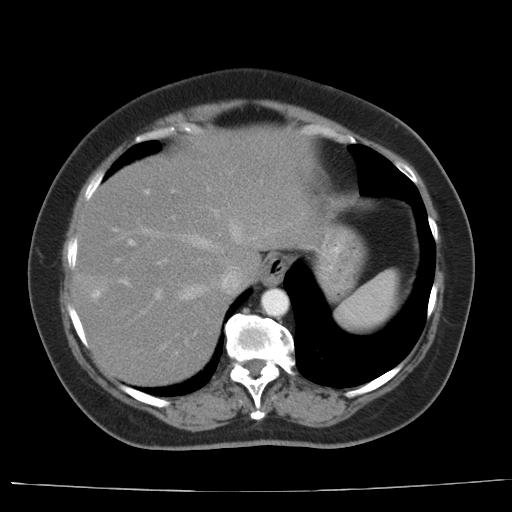
CT slice | Abdomen | 512x512 px

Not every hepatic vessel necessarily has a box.
Hepatic vessel — (x1=92, y1=292, x2=97, y2=296), (x1=185, y1=288, x2=193, y2=298), (x1=156, y1=293, x2=159, y2=298), (x1=121, y1=280, x2=126, y2=283), (x1=233, y1=230, x2=235, y2=235), (x1=193, y1=238, x2=204, y2=244), (x1=129, y1=240, x2=133, y2=244).